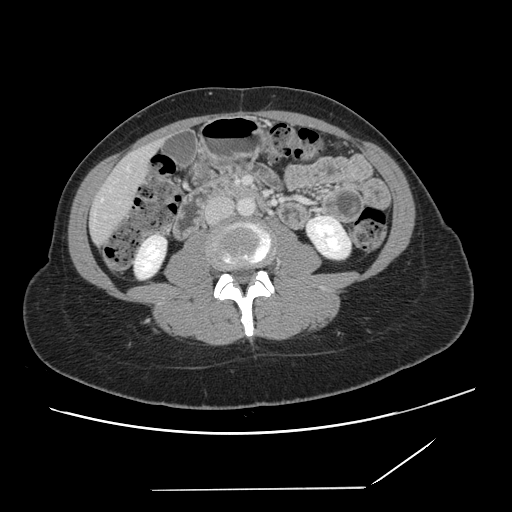 Computed tomography; Liver
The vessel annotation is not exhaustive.
hepatic_vessel:
  - left=94, top=213, right=95, bottom=214
  - left=127, top=167, right=128, bottom=171
  - left=101, top=199, right=102, bottom=200